Brain
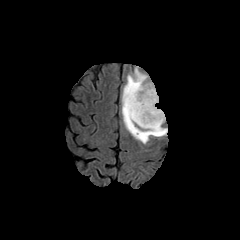
FLAIR MR image.
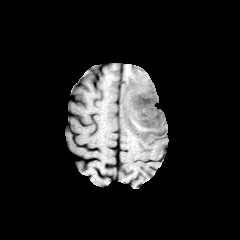
T1-weighted MR image.
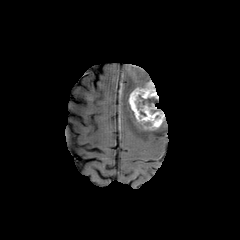
Same slice, post-contrast T1-weighted MR.
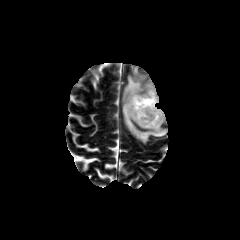
T2-weighted MRI.
<segmentation>
  <edema>x1=121 y1=66 x2=167 y2=145</edema>
  <non-enhancing_tumor_core>x1=139 y1=95 x2=158 y2=105</non-enhancing_tumor_core>
  <enhancing_tumor>x1=127 y1=80 x2=164 y2=131</enhancing_tumor>
</segmentation>